Slice 10 of 135, CT, Abdomen 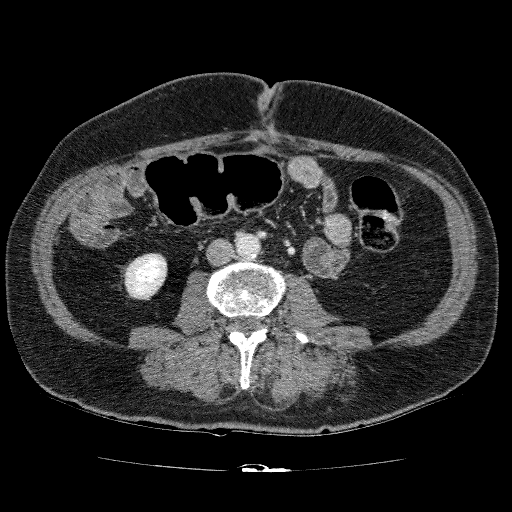
<segmentation>
  <kidney><box>125,253,166,299</box></kidney>
</segmentation>